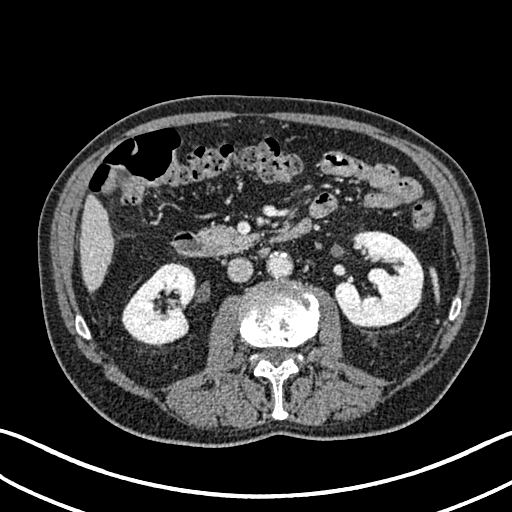
CT
Liver at 80,196,114,290.
Kidney at 335,232,423,326; 123,264,194,344.